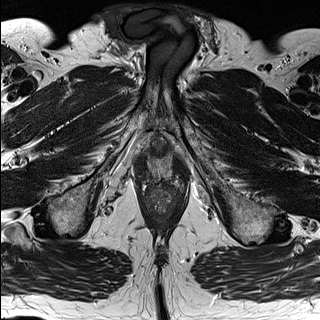
T2-weighted MR.
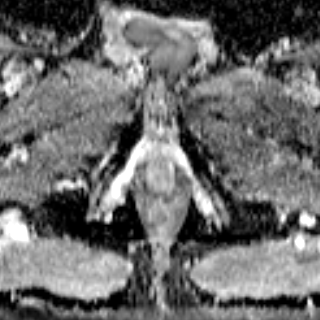
Same slice, ADC MRI.
The prostate peripheral zone is located at <bbox>148, 155, 172, 178</bbox>. The prostate transition zone is bounded by <bbox>150, 148, 169, 159</bbox>.